Brain | 240x240
FLAIR magnetic resonance.
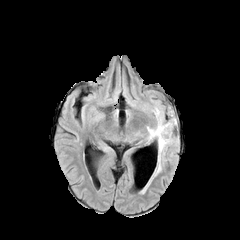
T1-weighted MRI.
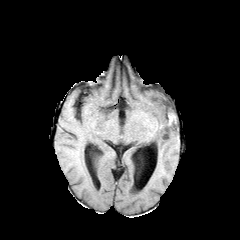
Post-contrast T1-weighted MR.
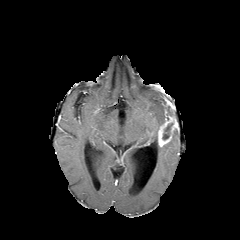
T2-weighted MR image.
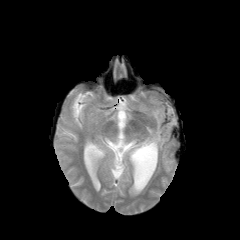
Edema at [162, 131, 172, 139], [145, 102, 174, 172].
Non-enhancing tumor core at [162, 110, 172, 132].
Enhancing tumor at [158, 128, 167, 145].